CT scan slice | Abdomen | Slice index 470 | Field of view 350x350 mm 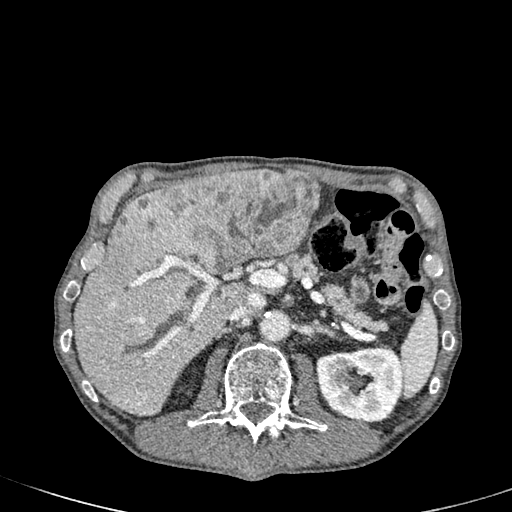

* kidney: (318,348,406,421)
* liver: (73,189,245,415)
* liver lesion: (139,198,148,208), (164,169,317,270)